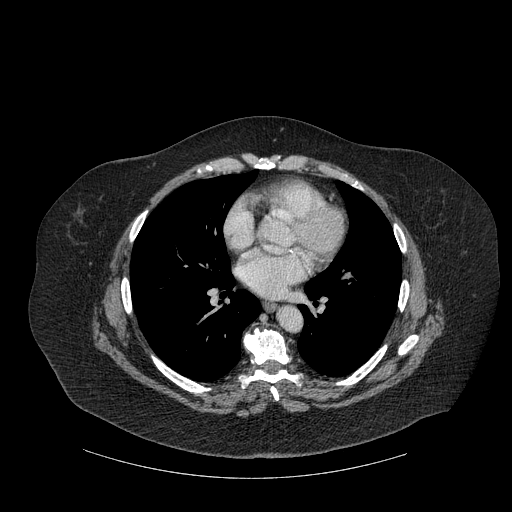

Computed tomography; Chest
• bone: 121,277,131,308; 256,159,274,168; 270,386,278,400; 398,279,409,311; 151,355,210,393; 239,328,299,388; 340,345,387,385; 399,335,418,354; 130,210,147,237; 393,223,406,252
• lung: 298,193,400,375; 131,172,259,380